FLAIR MR image.
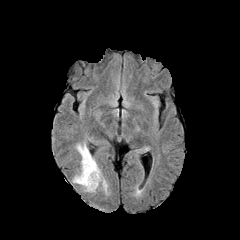
T1-weighted MRI.
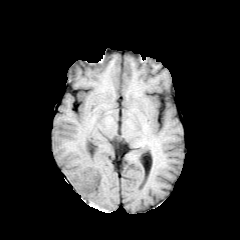
Post-contrast T1-weighted magnetic resonance.
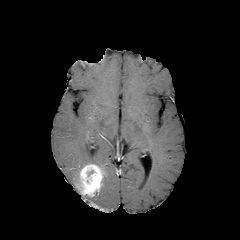
T2-weighted magnetic resonance.
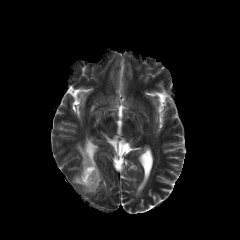
Brain
{
  "edema": [
    "(76, 143, 96, 168)"
  ],
  "enhancing_tumor": [
    "(73, 163, 102, 195)"
  ]
}